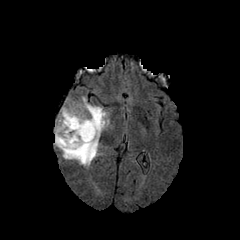
FLAIR MR image.
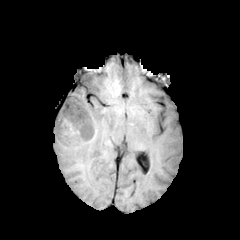
T1-weighted MR image.
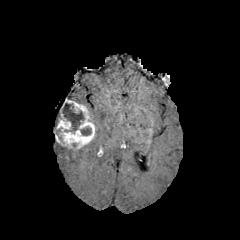
Post-contrast T1-weighted magnetic resonance of the same slice.
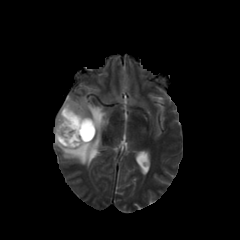
Same slice, T2-weighted MR image.
240x240, Brain
The non-enhancing tumor core appears at 62,103,91,135. The enhancing tumor is at 54,98,94,149. The edema is bounded by 54,95,110,168.